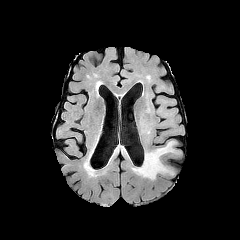
FLAIR MR.
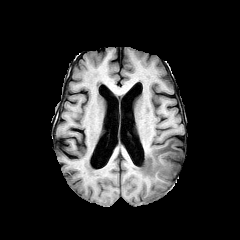
T1-weighted MR image.
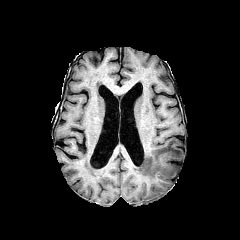
Post-contrast T1-weighted MR.
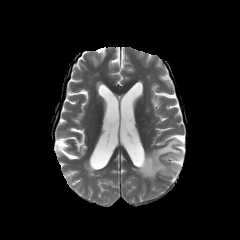
Same slice, T2-weighted MRI.
Image size 240x240
Segmented structures:
• edema: [131, 140, 180, 179]